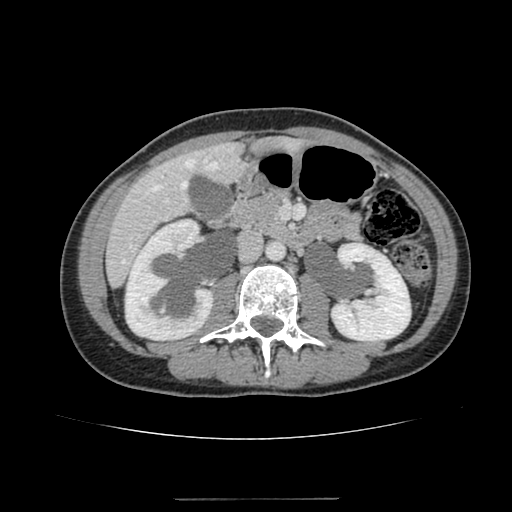

CT slice. Liver. liver:
  - <box>107,141,244,288</box>
  - <box>252,134,307,151</box>
kidney:
  - <box>332,243,410,340</box>
  - <box>125,220,212,340</box>